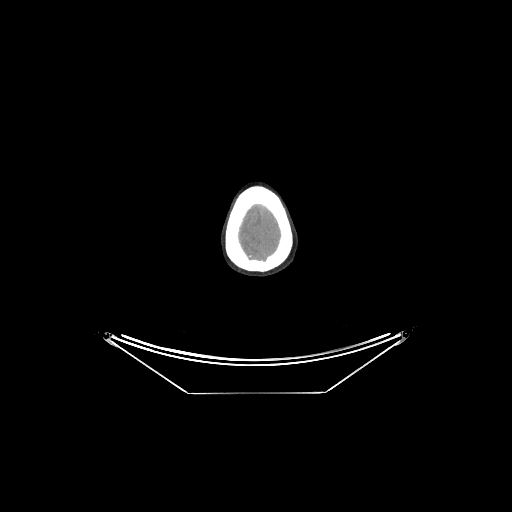 CT scan slice; Head; 512x512

Brain at x1=238, y1=204, x2=281, y2=261.